512x512; Field of view 351 mm wide, 5.00 mm slice spacing; CT scan slice; Slice 43 of 50

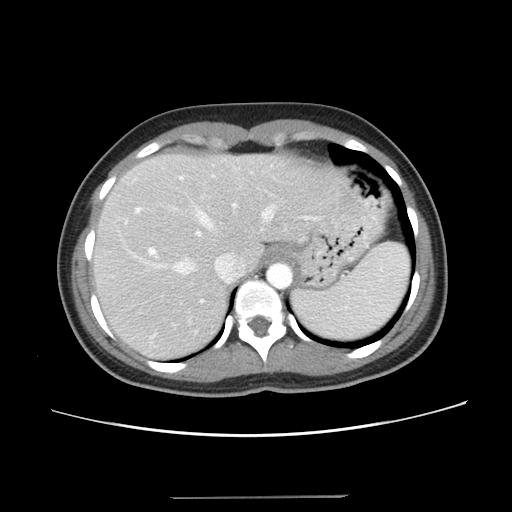
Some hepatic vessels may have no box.
10 hepatic vessel regions are located at (197,232,200,235), (141,260,165,268), (198,211,211,226), (180,177,182,179), (136,208,140,212), (175,259,192,273), (149,248,156,255), (263,206,273,220), (233,204,236,206), (126,221,127,222).